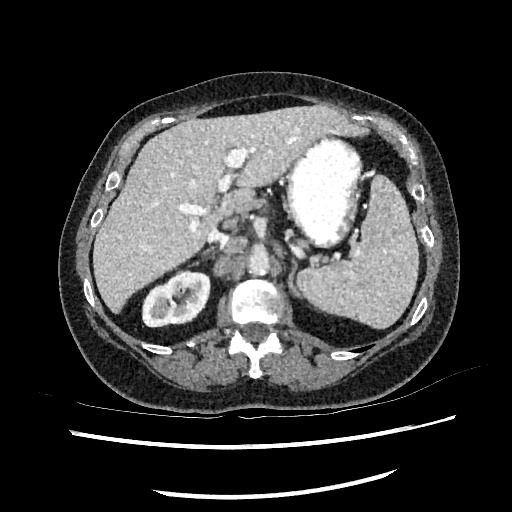
Computed tomography. Image size 512x512.

{"kidney": ["x1=143 y1=272 x2=209 y2=326"], "liver": ["x1=92 y1=105 x2=368 y2=313"]}